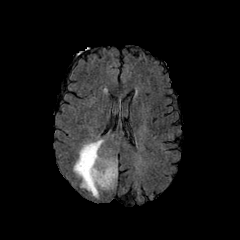
FLAIR MR image.
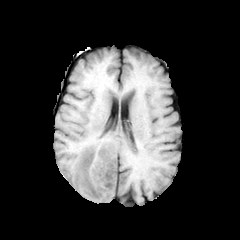
T1-weighted magnetic resonance.
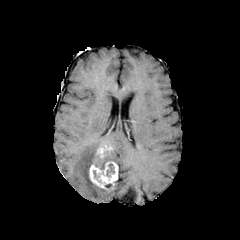
Post-contrast T1-weighted MRI.
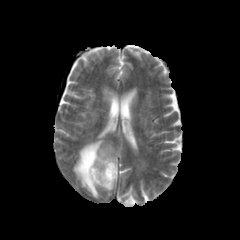
T2-weighted MRI.
enhancing tumor: box(89, 146, 117, 189) | edema: box(73, 139, 103, 197)